CT | Slice 28/95

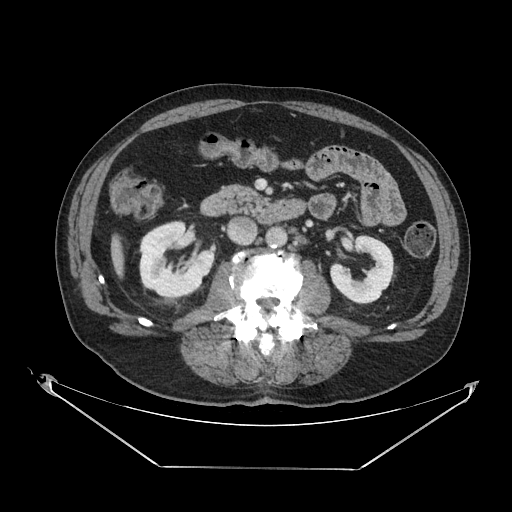

Annotated regions:
• pancreas: box=[216, 183, 265, 215]